FLAIR MR.
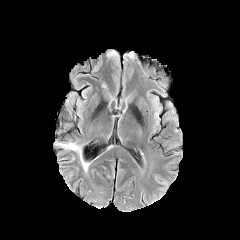
T1-weighted MR.
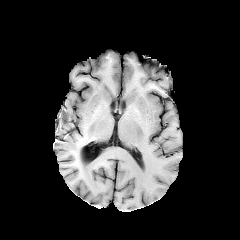
Post-contrast T1-weighted MR image.
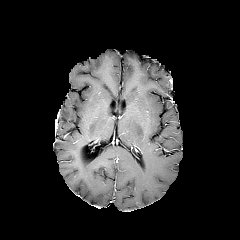
T2-weighted MRI.
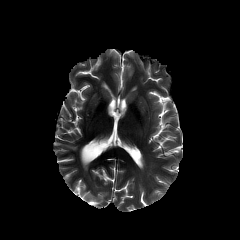
Image size 240x240
- edema: l=58, t=140, r=89, b=170